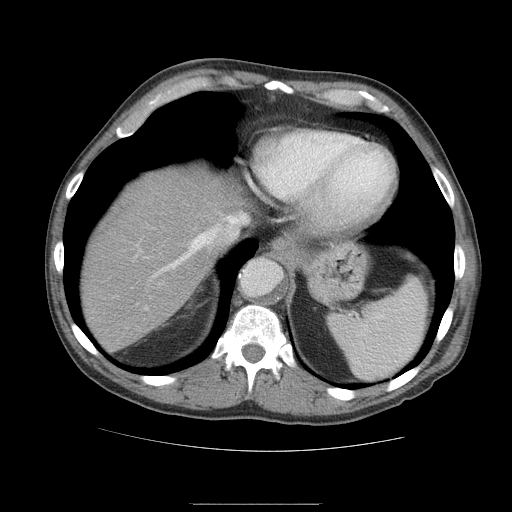

Abdomen, Computed tomography

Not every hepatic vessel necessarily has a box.
• hepatic vessel: (144,307,146,308), (154,215,245,276)